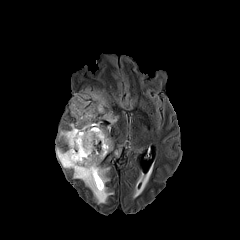
FLAIR MRI.
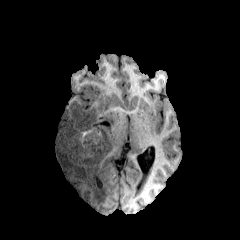
T1-weighted MRI of the same slice.
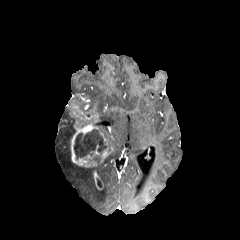
Post-contrast T1-weighted MR.
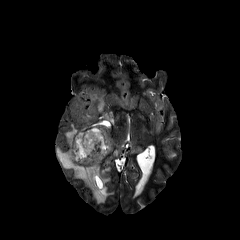
T2-weighted MR image.
Brain
2 non-enhancing tumor core regions appear at [74, 129, 106, 157], [88, 102, 103, 114]. The enhancing tumor is located at [67, 96, 114, 168]. 3 edema regions are bounded by [105, 110, 118, 127], [76, 89, 109, 108], [55, 122, 113, 204].